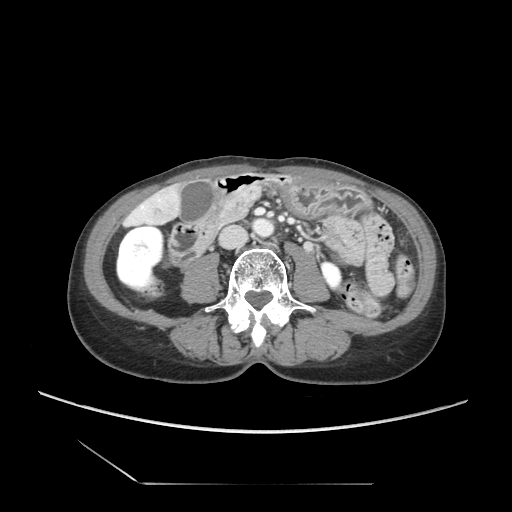
CT slice

• pancreas: left=226, top=188, right=259, bottom=222